CT | Abdomen

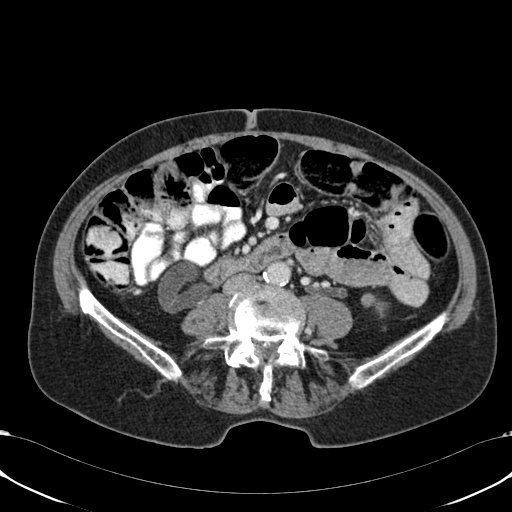
<segmentation>
  <kidney>(365, 295, 372, 304)</kidney>
</segmentation>